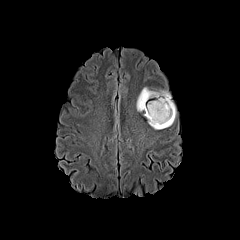
FLAIR MR image.
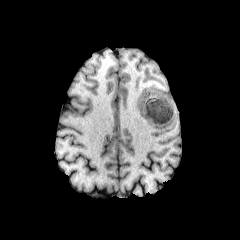
Same slice, T1-weighted MR image.
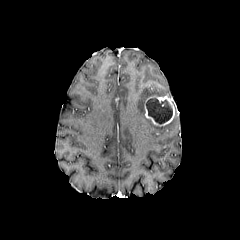
Post-contrast T1-weighted MRI.
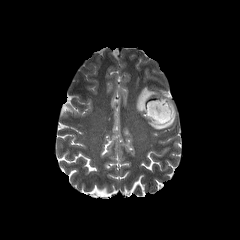
T2-weighted MR image of the same slice.
Brain.
2 edema regions are located at rect(148, 119, 174, 129); rect(136, 87, 170, 111). The enhancing tumor lies within rect(144, 95, 176, 126). The non-enhancing tumor core is bounded by rect(146, 98, 172, 124).